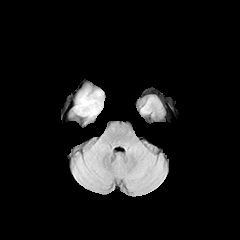
FLAIR MR image.
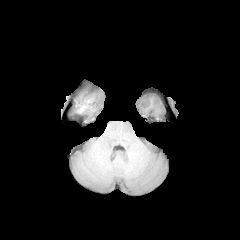
T1-weighted MR image of the same slice.
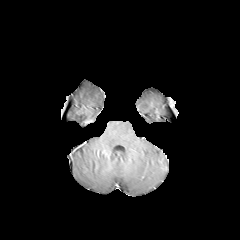
Same slice, post-contrast T1-weighted MR.
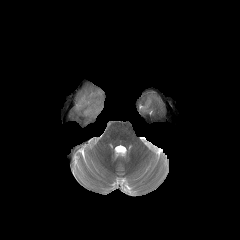
Same slice, T2-weighted MR image.
Head
• edema: region(74, 89, 103, 117)